Slice 54 of 155; Image width 240 mm; 240x240 px
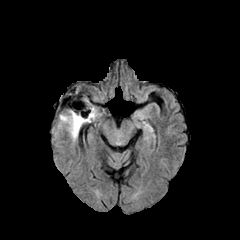
FLAIR magnetic resonance.
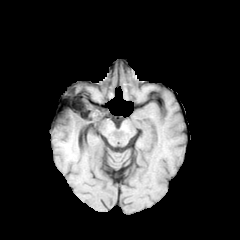
T1-weighted MRI.
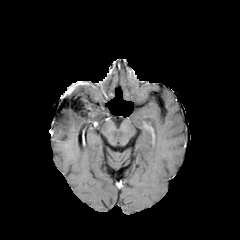
Same slice, post-contrast T1-weighted MRI.
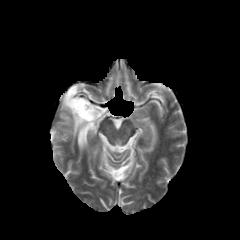
T2-weighted MRI of the same slice.
Segmented structures:
• non-enhancing tumor core: 64,96,83,125
• edema: 57,107,101,141